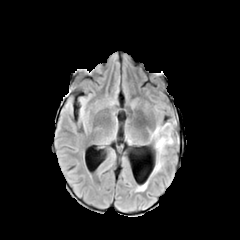
FLAIR MR.
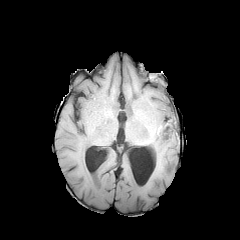
T1-weighted magnetic resonance of the same slice.
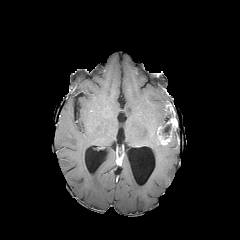
Post-contrast T1-weighted MR image of the same slice.
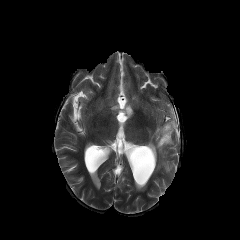
T2-weighted MRI.
Image size 240x240.
The non-enhancing tumor core is bounded by [156,122,173,141]. The enhancing tumor is bounded by [157,132,169,143]. 2 edema regions are bounded by [150,119,179,177], [136,180,148,191].